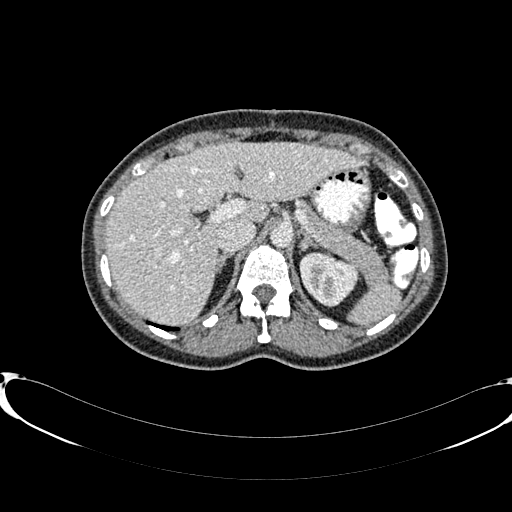

Image size 512x512 | CT | Liver

<segmentation>
  <kidney><bbox>301, 254, 355, 304</bbox></kidney>
  <liver><bbox>104, 143, 368, 324</bbox></liver>
</segmentation>